240x240 px
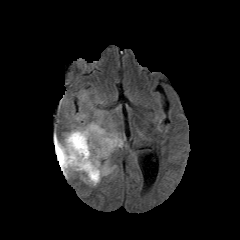
FLAIR MRI.
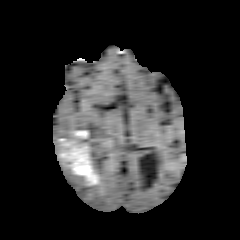
Same slice, T1-weighted MRI.
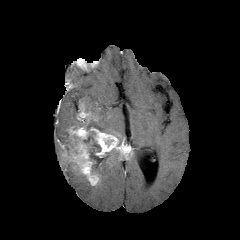
Same slice, post-contrast T1-weighted MR image.
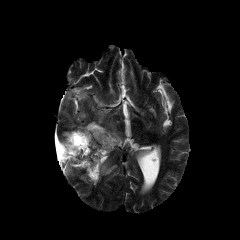
T2-weighted magnetic resonance.
5 non-enhancing tumor core regions are located at (65,136,73,151), (90,156,105,178), (83,131,95,152), (61,161,72,171), (55,138,63,163). 6 edema regions are located at (60,126,77,143), (89,148,97,159), (96,148,119,184), (86,111,124,141), (63,166,75,176), (78,174,92,185). The enhancing tumor lies within (57,126,125,185).